Field of view 240x240 mm. Slice 96 of 155. 240x240 px.
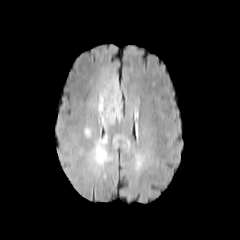
FLAIR MR.
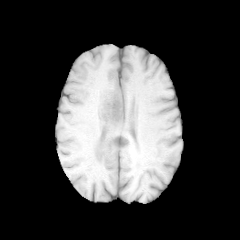
T1-weighted MR.
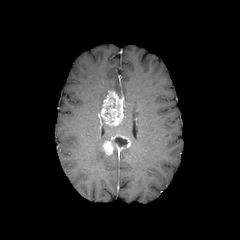
Post-contrast T1-weighted magnetic resonance.
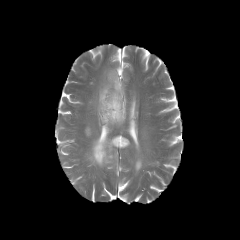
T2-weighted MRI.
2 edema regions are located at (98, 85, 121, 128), (90, 134, 112, 166). 2 enhancing tumor regions are located at (100, 90, 124, 126), (102, 134, 131, 154). The non-enhancing tumor core is at (114, 137, 128, 147).